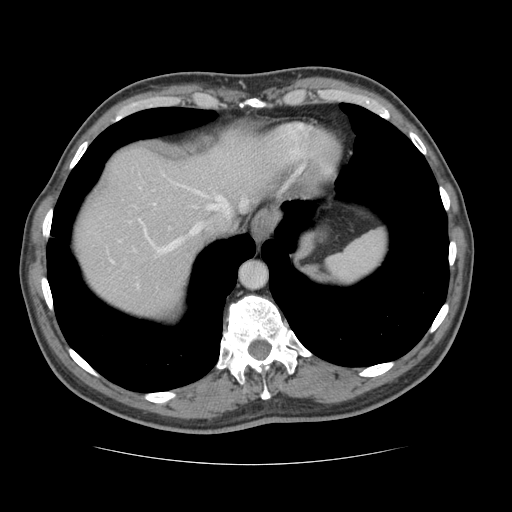 512x512 px. CT scan slice.
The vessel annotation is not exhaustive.
hepatic vessel: 241, 199, 245, 205; 188, 224, 199, 235; 195, 191, 206, 195; 144, 226, 146, 235; 137, 284, 138, 286; 111, 260, 112, 262; 225, 210, 228, 216; 138, 219, 141, 222; 208, 195, 227, 209; 155, 238, 181, 252